Field of view 377x377 mm, 512x512, Computed tomography, Liver 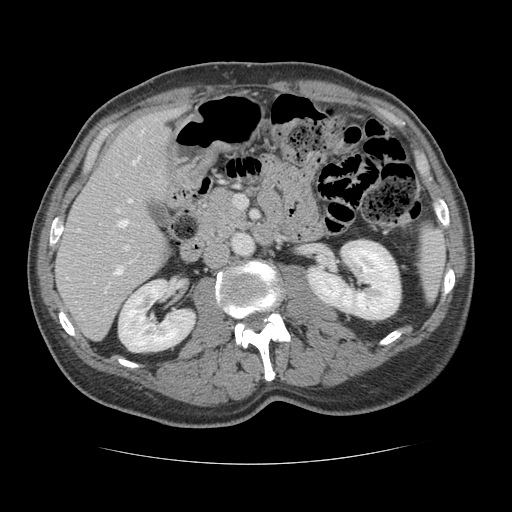
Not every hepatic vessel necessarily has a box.
{
  "hepatic_vessel": [
    "(left=141, top=130, right=143, bottom=132)",
    "(left=118, top=220, right=127, bottom=226)",
    "(left=132, top=156, right=139, bottom=163)",
    "(left=124, top=246, right=128, bottom=249)",
    "(left=116, top=209, right=119, bottom=211)",
    "(left=130, top=260, right=131, bottom=262)",
    "(left=128, top=199, right=131, bottom=201)",
    "(left=104, top=290, right=106, bottom=291)",
    "(left=78, top=229, right=79, bottom=230)",
    "(left=116, top=173, right=117, bottom=175)",
    "(left=115, top=266, right=122, bottom=273)"
  ]
}